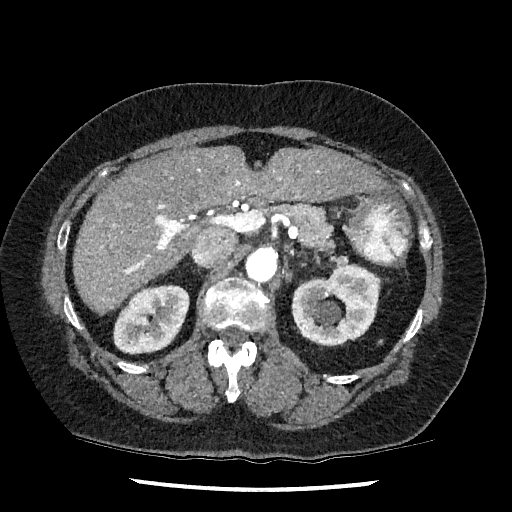
CT, 512x512
The liver lies within (73,146,390,313). 2 kidney regions are located at (292,257,379,345), (114,286,188,353).